CT

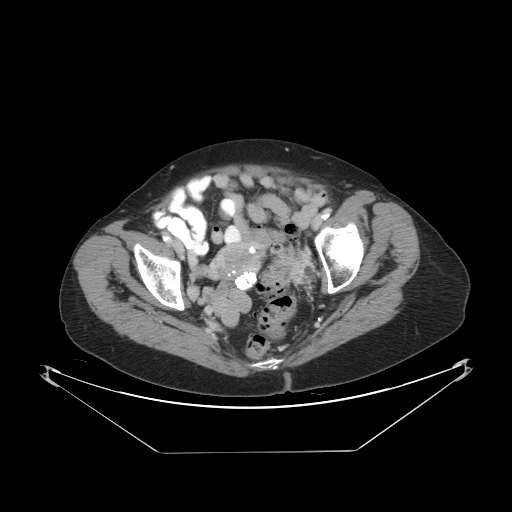
The colon tumor is at (x1=260, y1=258, x2=291, y2=289).